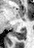

Hippocampus | MR | 34x48 px

Annotated regions:
• posterior hippocampus: bbox(12, 30, 25, 39)